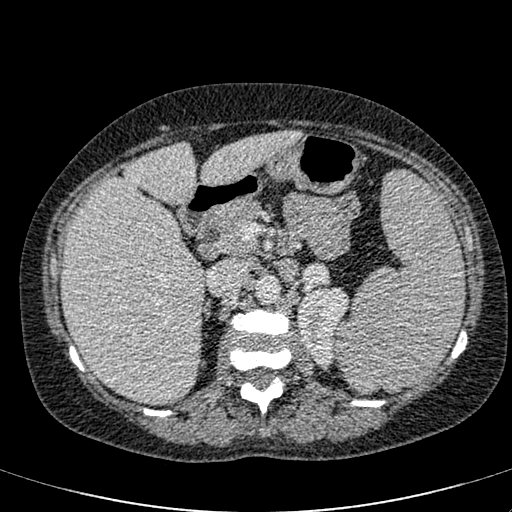
CT image; Liver
{
  "liver": [
    "[63,143,203,403]",
    "[200,132,301,186]"
  ],
  "kidney": [
    "[297,288,348,367]"
  ]
}